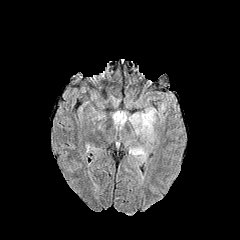
FLAIR MRI.
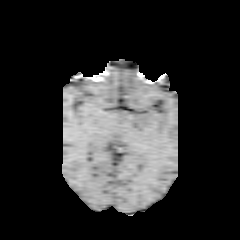
Same slice, T1-weighted magnetic resonance.
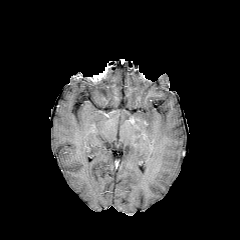
Post-contrast T1-weighted MRI of the same slice.
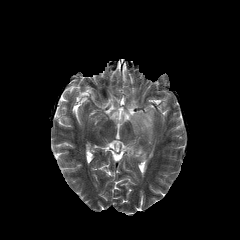
T2-weighted MR.
240x240 px
The enhancing tumor lies within [x1=126, y1=115, x2=148, y2=130]. 4 edema regions are bounded by [x1=112, y1=110, x2=129, y2=131], [x1=129, y1=107, x2=157, y2=162], [x1=126, y1=99, x2=140, y2=107], [x1=109, y1=95, x2=118, y2=107].